CT image, 512x512

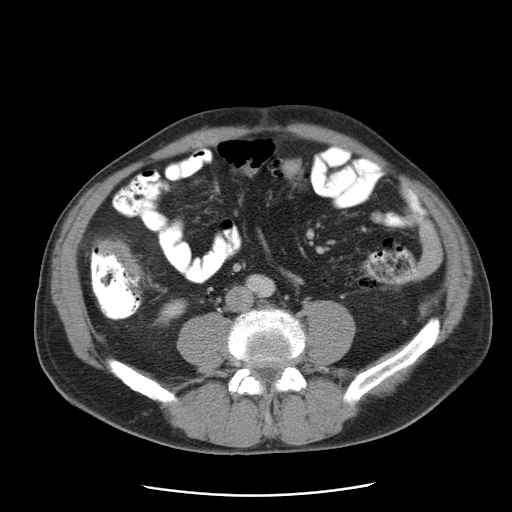 Colon tumor: bounding box (97,241,142,278).